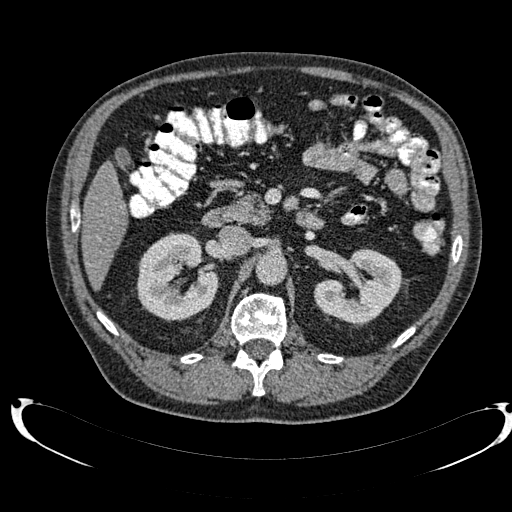 CT scan slice
Annotated regions:
- liver: l=82, t=161, r=127, b=289
- kidney: l=314, t=249, r=401, b=324; l=137, t=233, r=217, b=320